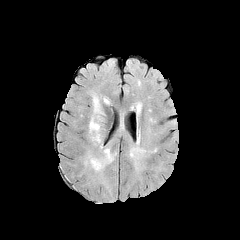
FLAIR magnetic resonance.
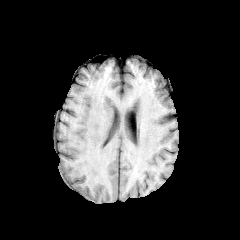
T1-weighted MR image.
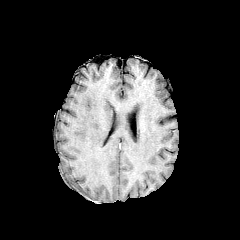
Post-contrast T1-weighted MR of the same slice.
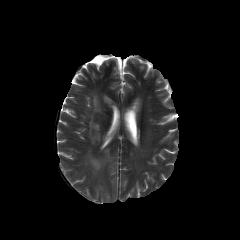
T2-weighted MR of the same slice.
* edema: l=92, t=94, r=101, b=113; l=89, t=117, r=101, b=143; l=103, t=148, r=112, b=160; l=92, t=159, r=100, b=169